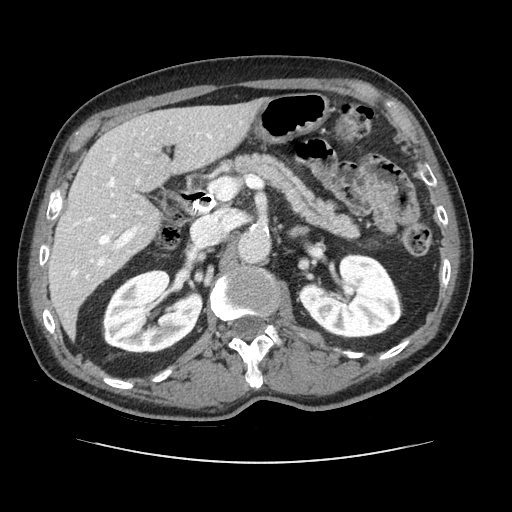

CT scan slice. Image size 512x512. Abdomen.

<segmentation>
  <pancreas>(235,154,359,238)</pancreas>
</segmentation>